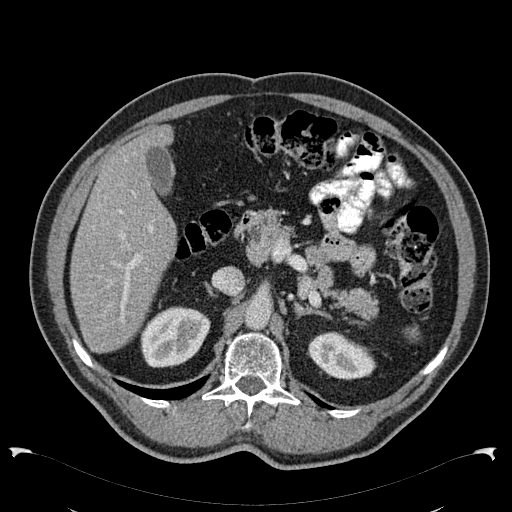 Computed tomography
Kidney — [308,332,375,379], [139,307,209,367].
Liver — [71,125,175,353].